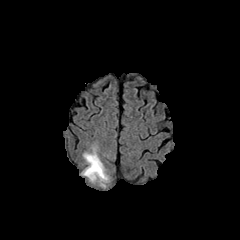
FLAIR magnetic resonance.
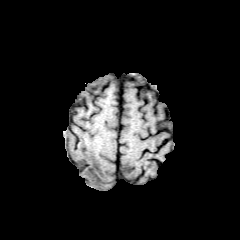
T1-weighted MRI.
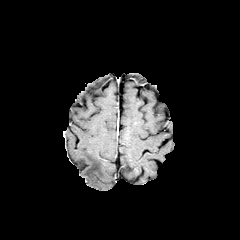
Post-contrast T1-weighted MR of the same slice.
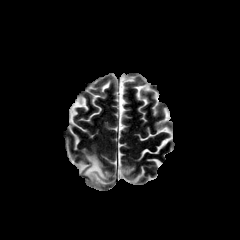
T2-weighted MRI of the same slice.
edema:
  - box=[79, 145, 111, 187]